Liver, Field of view 386 mm wide, 1.50 mm slice spacing, Computed tomography
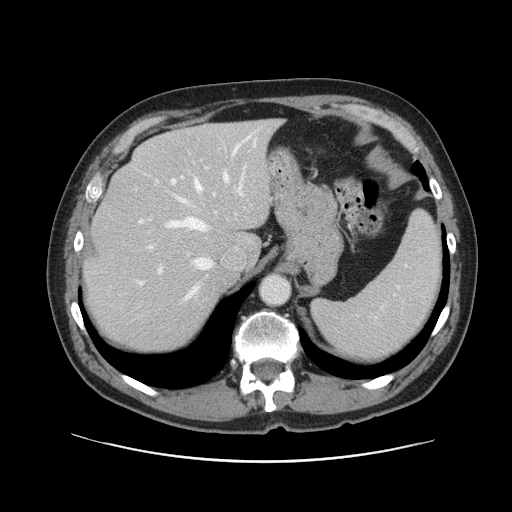

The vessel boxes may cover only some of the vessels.
The largest 15 hepatic vessel regions (of 18) are bounded by box=[158, 268, 161, 272]; box=[195, 178, 201, 191]; box=[140, 219, 142, 222]; box=[234, 144, 240, 151]; box=[177, 197, 185, 202]; box=[253, 139, 255, 145]; box=[224, 173, 227, 180]; box=[186, 287, 196, 298]; box=[169, 218, 205, 229]; box=[238, 180, 242, 194]; box=[138, 281, 142, 285]; box=[171, 179, 175, 183]; box=[244, 134, 251, 141]; box=[195, 258, 211, 269]; box=[149, 246, 151, 248].